FLAIR magnetic resonance.
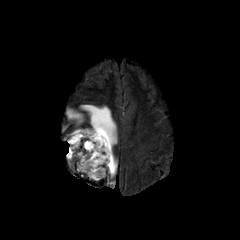
T1-weighted MR image.
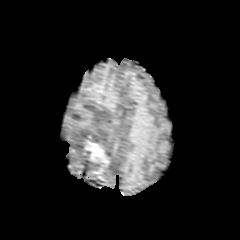
Post-contrast T1-weighted magnetic resonance.
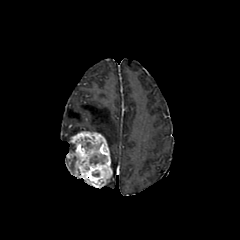
T2-weighted MR image.
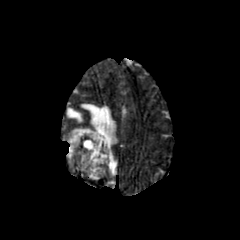
Brain. 240x240 px.
Edema: (x1=112, y1=150, x2=117, y2=176), (x1=80, y1=104, x2=117, y2=148), (x1=66, y1=109, x2=82, y2=122).
Enhancing tumor: (x1=66, y1=129, x2=112, y2=187).